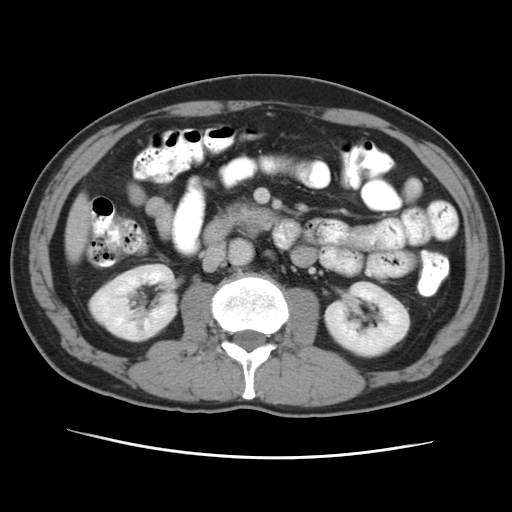 Image size 512x512; Computed tomography

<segmentation>
  <pancreas><bbox>222, 204, 273, 232</bbox></pancreas>
</segmentation>